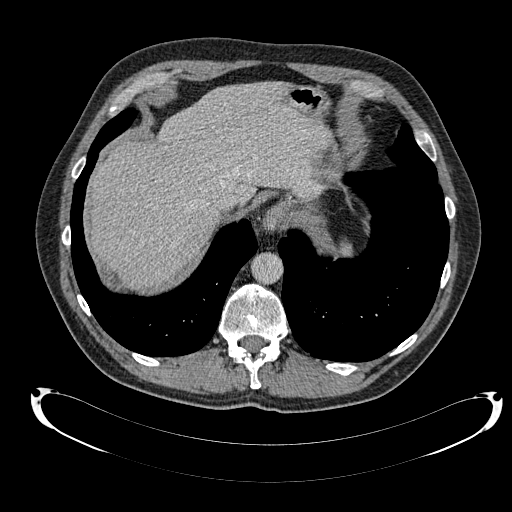
CT slice.
The liver is at {"x1": 92, "y1": 83, "x2": 331, "y2": 287}.